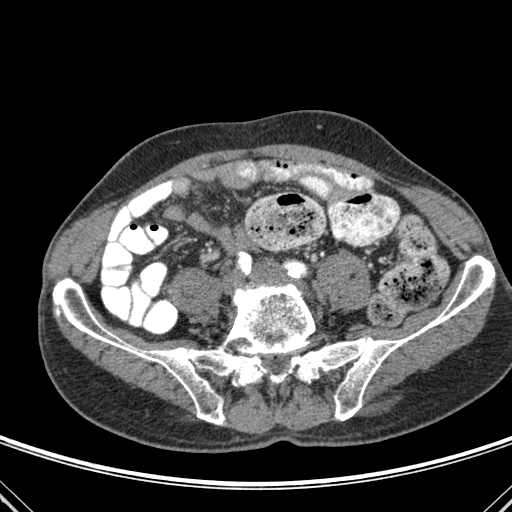 512x512 | CT image
bone: rect(53, 255, 494, 424)